Image size 512x512, CT slice 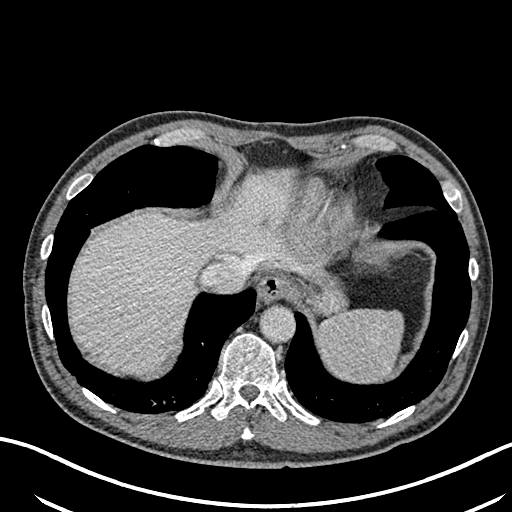
{"liver": ["region(67, 172, 293, 373)"], "liver_lesion": ["region(260, 218, 270, 227)", "region(165, 341, 173, 354)"]}